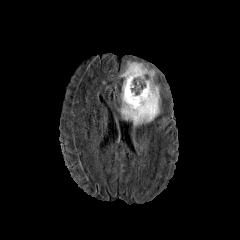
FLAIR magnetic resonance.
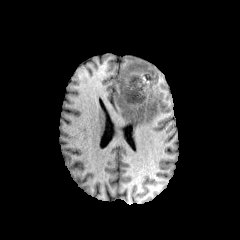
T1-weighted MR image of the same slice.
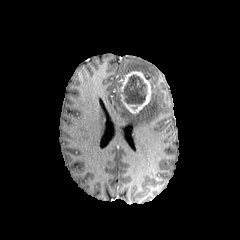
Post-contrast T1-weighted MR image of the same slice.
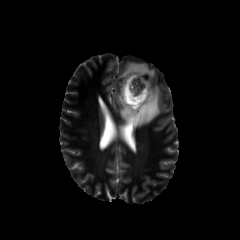
Same slice, T2-weighted magnetic resonance.
240x240 px; Head
Annotated regions:
- edema: (x1=119, y1=62, x2=154, y2=77), (x1=120, y1=84, x2=160, y2=129)
- non-enhancing tumor core: (x1=122, y1=74, x2=146, y2=104)
- enhancing tumor: (x1=119, y1=71, x2=156, y2=113)